FLAIR MR image.
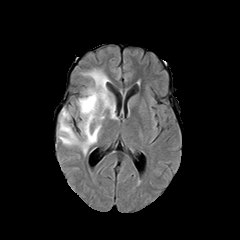
T1-weighted MRI.
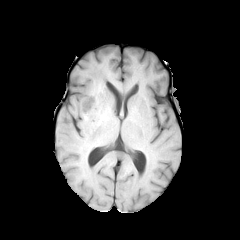
Post-contrast T1-weighted MR image.
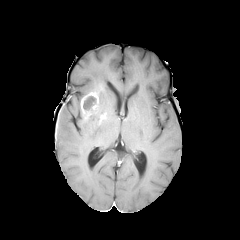
T2-weighted MR.
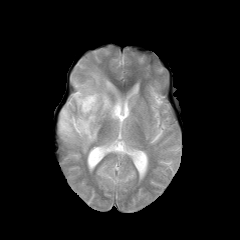
Head
• enhancing tumor: (80,86,102,115)
• edema: (57,68,119,154)
• non-enhancing tumor core: (82,96,100,121)